CT scan slice | Image size 512x512

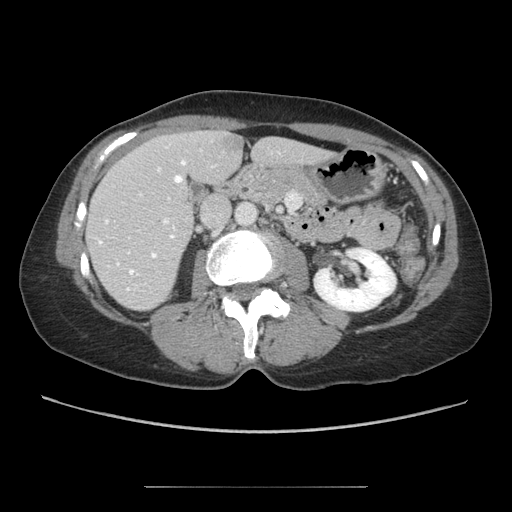

The pancreas lies within (232,164,329,212).